Liver; CT image
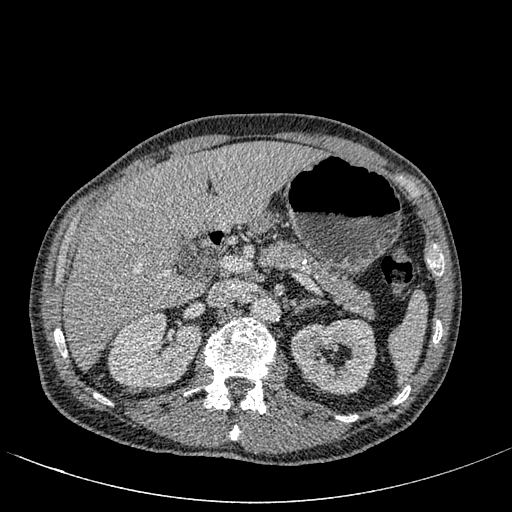 liver:
  - (left=64, top=142, right=324, bottom=371)
kidney:
  - (left=108, top=312, right=200, bottom=387)
  - (left=291, top=319, right=375, bottom=394)